512x512 | CT 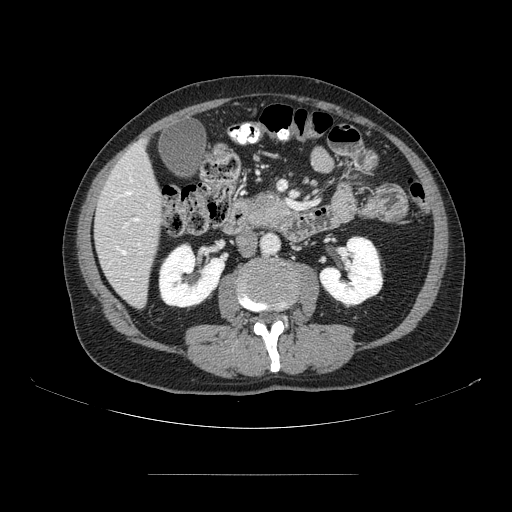
pancreas: 243 189 291 231